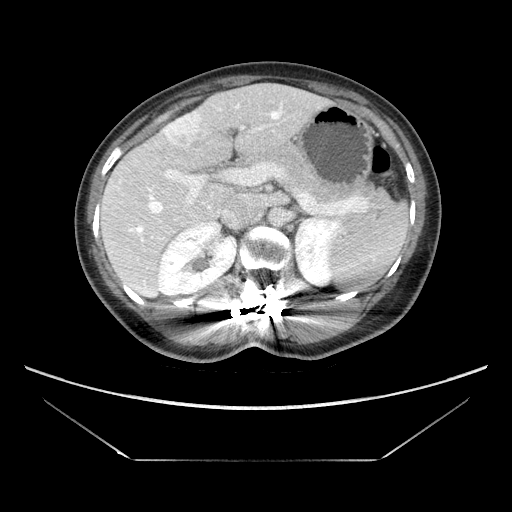
Liver; Computed tomography
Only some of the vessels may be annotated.
Annotated regions:
* liver tumor: left=166, top=115, right=203, bottom=145
* hepatic vessel: left=149, top=199, right=161, bottom=211; left=225, top=164, right=283, bottom=184; left=166, top=169, right=204, bottom=204